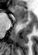 MR image

Segmented structures:
* anterior hippocampus: 13, 5, 28, 23